Image width 32 mm. 32x51 px. Hippocampus. MR image. 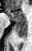 * posterior hippocampus: [16, 24, 27, 37]
* anterior hippocampus: [5, 8, 26, 23]